Head
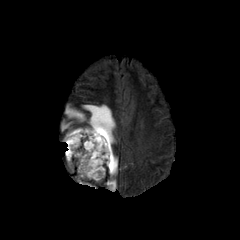
FLAIR MR image.
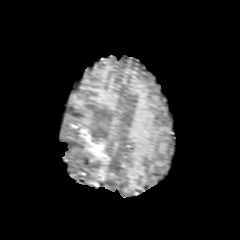
T1-weighted MR of the same slice.
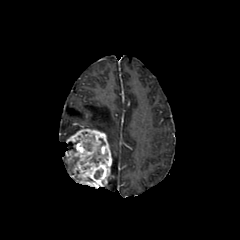
Same slice, post-contrast T1-weighted magnetic resonance.
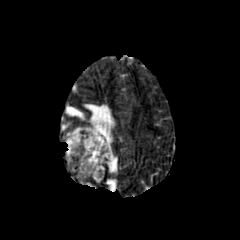
T2-weighted magnetic resonance of the same slice.
edema:
  - <box>61,122,71,131</box>
  - <box>65,105,85,121</box>
  - <box>83,104,115,144</box>
  - <box>107,179,116,191</box>
  - <box>111,154,117,175</box>
  - <box>64,127,79,139</box>
enhancing_tumor:
  - <box>64,126,113,188</box>